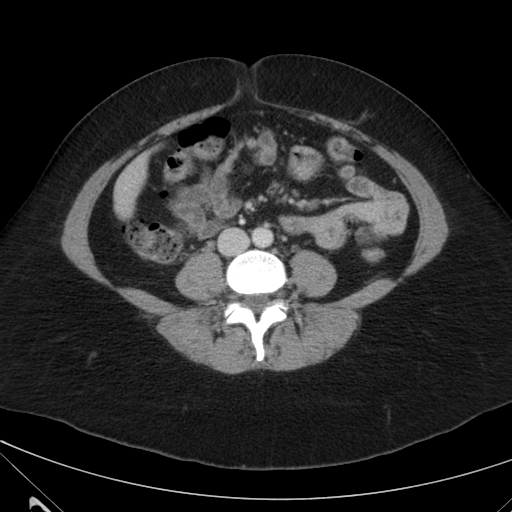 CT image | 512x512 px
liver:
  - 114 155 147 211